240x240 px; Head
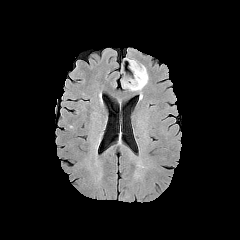
FLAIR MR.
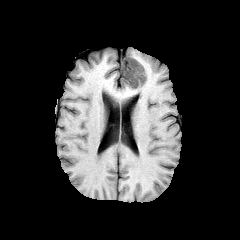
T1-weighted MR image.
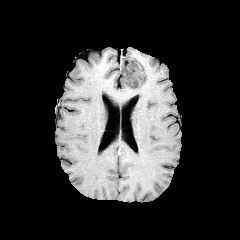
Post-contrast T1-weighted MR image of the same slice.
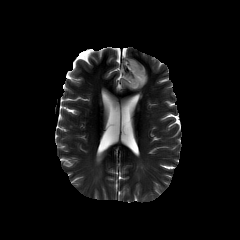
Same slice, T2-weighted MR.
2 edema regions appear at rect(122, 59, 135, 78); rect(121, 62, 148, 97). The non-enhancing tumor core is bounded by rect(124, 62, 144, 88).